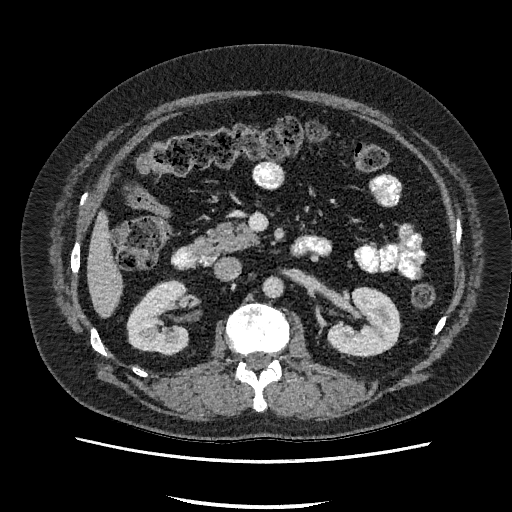

Computed tomography
• liver: <box>88,210,123,317</box>
• kidney: <box>128,281,187,353</box>, <box>328,288,399,355</box>